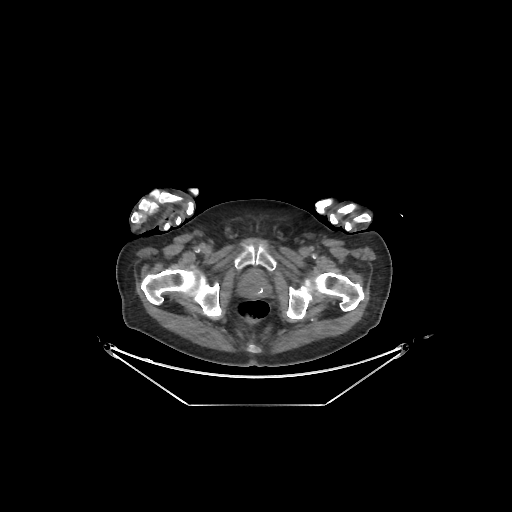 CT image. 512x512.

{"bone": ["150 190 181 202", "286 271 364 319", "141 267 221 317", "186 202 193 214", "235 245 276 270", "139 199 158 212", "345 222 351 230", "316 199 331 213", "353 213 370 222", "330 214 337 223", "337 204 355 213", "131 212 144 222"]}